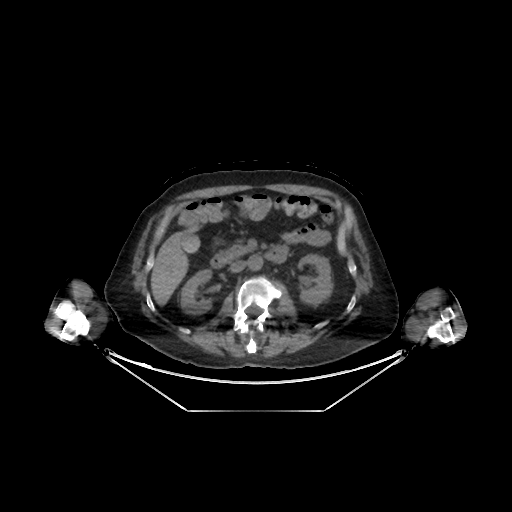
CT.
liver:
  - box=[151, 223, 200, 303]
kidney:
  - box=[296, 253, 334, 308]
  - box=[177, 267, 214, 315]